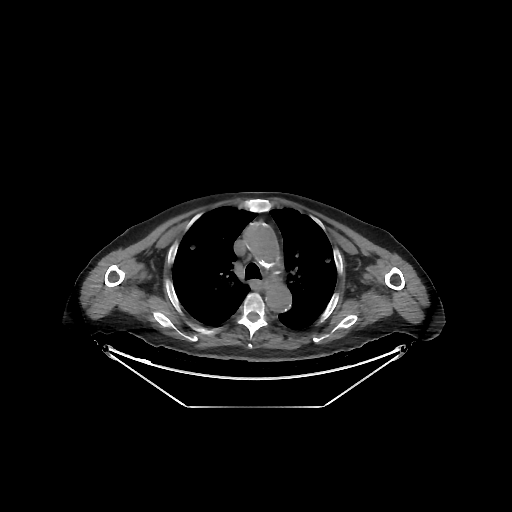

Chest | CT image | 512x512 px
3 lung regions appear at 172 206 257 326, 245 262 261 280, 269 207 336 330. 9 bone regions appear at 238 293 267 337, 105 265 124 286, 194 328 213 333, 246 199 270 211, 166 281 187 319, 336 315 356 328, 154 312 174 327, 385 267 404 289, 321 295 338 321.